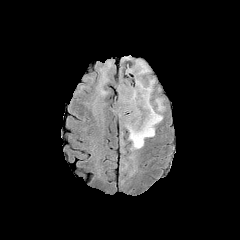
FLAIR magnetic resonance.
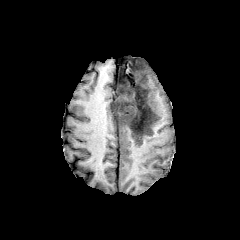
Same slice, T1-weighted MR.
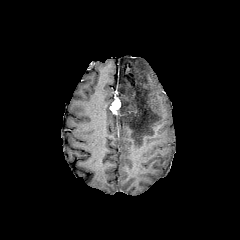
Same slice, post-contrast T1-weighted magnetic resonance.
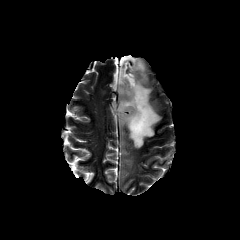
T2-weighted MRI.
240x240 px | Head
non-enhancing tumor core: <box>115,77,155,140</box> | edema: <box>120,56,162,150</box>, <box>122,155,133,167</box>, <box>120,78,132,87</box> | enhancing tumor: <box>111,99,120,113</box>